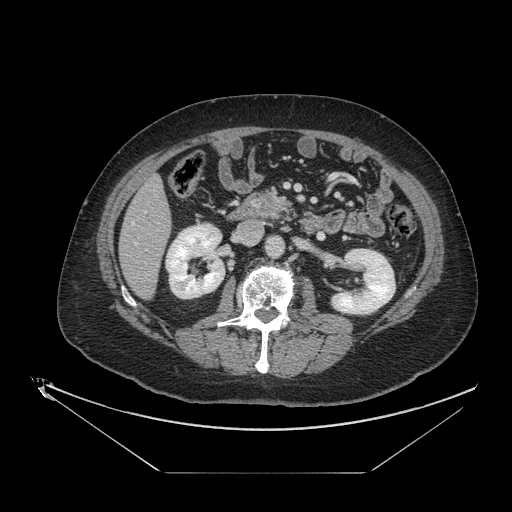

CT image
Findings:
* pancreatic tumor: 261, 201, 271, 212
* pancreas: 252, 191, 285, 217